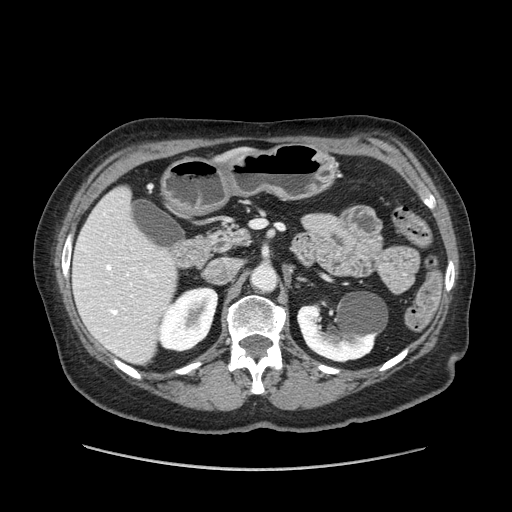 CT slice. 512x512.
The pancreas is at <bbox>210, 228, 250, 253</bbox>.